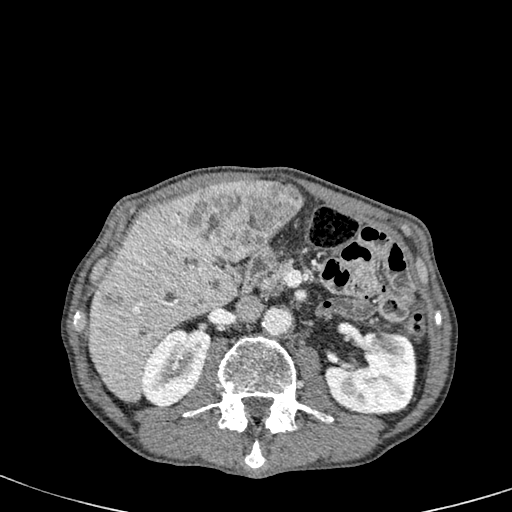 CT
hepatic_lesion:
  - {"x1": 192, "y1": 180, "x2": 302, "y2": 260}
  - {"x1": 102, "y1": 294, "x2": 122, "y2": 307}
liver:
  - {"x1": 89, "y1": 194, "x2": 236, "y2": 401}
  - {"x1": 282, "y1": 183, "x2": 300, "y2": 194}
kidney:
  - {"x1": 141, "y1": 330, "x2": 209, "y2": 406}
  - {"x1": 326, "y1": 327, "x2": 415, "y2": 413}